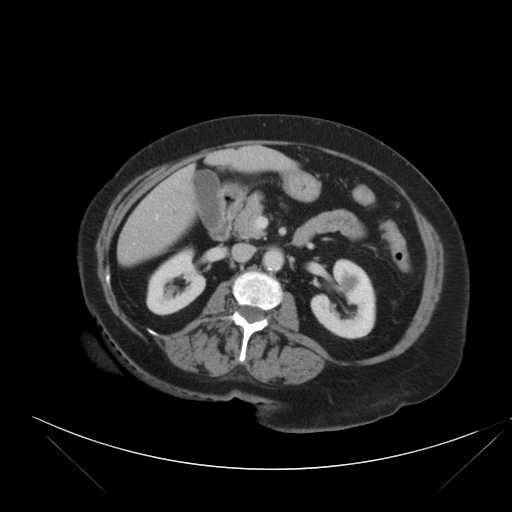

CT image | Image size 512x512

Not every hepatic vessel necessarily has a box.
7 hepatic vessel regions are located at rect(174, 180, 177, 184); rect(184, 170, 185, 171); rect(155, 215, 158, 219); rect(189, 166, 192, 169); rect(250, 155, 253, 156); rect(270, 157, 272, 159); rect(150, 196, 152, 198).